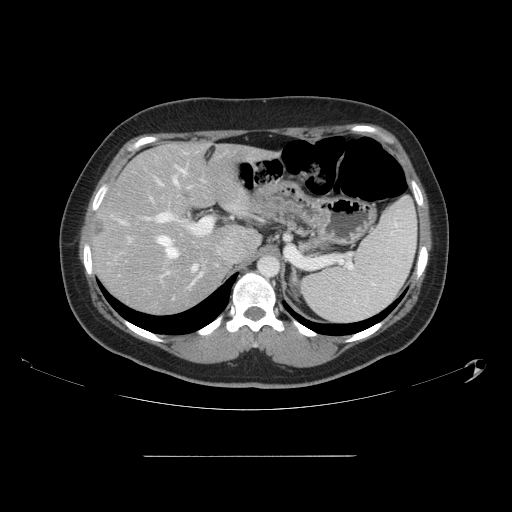

CT; Abdomen

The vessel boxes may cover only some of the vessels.
Hepatic vessel = (x1=199, y1=272, x2=202, y2=276), (x1=177, y1=168, x2=184, y2=172), (x1=173, y1=177, x2=177, y2=183), (x1=192, y1=266, x2=196, y2=271), (x1=167, y1=271, x2=169, y2=273), (x1=158, y1=212, x2=175, y2=221), (x1=157, y1=236, x2=177, y2=257).
Liver tumor = (x1=94, y1=219, x2=107, y2=235).